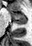 Medial temporal lobe. MR image.
The posterior hippocampus is located at (14,20,26,24). The anterior hippocampus is located at (11,13,25,19).